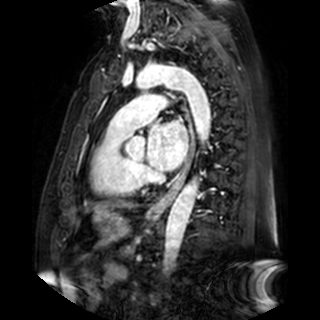

320x320 px. Cardiac. Magnetic resonance.
<segmentation>
  <left_atrium>x1=147 y1=121 x2=187 y2=170</left_atrium>
</segmentation>